FLAIR MR.
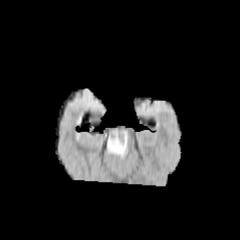
T1-weighted MRI.
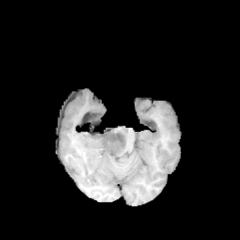
Post-contrast T1-weighted magnetic resonance.
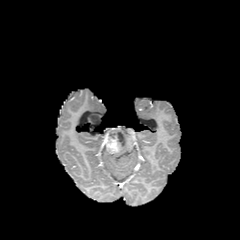
T2-weighted magnetic resonance.
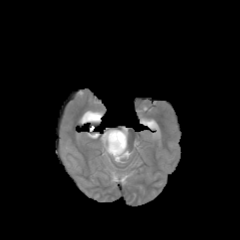
Brain.
Enhancing tumor = rect(105, 133, 120, 154).
Non-enhancing tumor core = rect(87, 113, 102, 125); rect(113, 129, 124, 154).
Edema = rect(111, 127, 127, 157).